MR image. Medial temporal lobe.
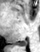

• posterior hippocampus: 17:41:27:46